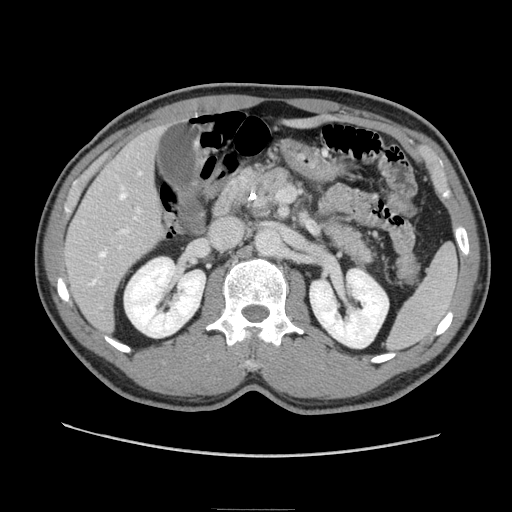

CT image
pancreas: 318, 218, 377, 270; 247, 168, 294, 209